Head. Slice 55 of 155.
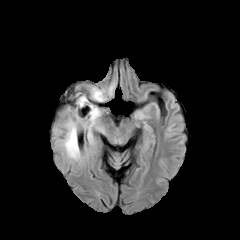
FLAIR MRI.
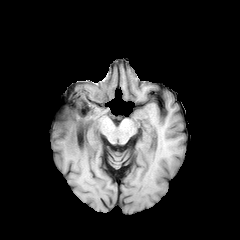
T1-weighted magnetic resonance.
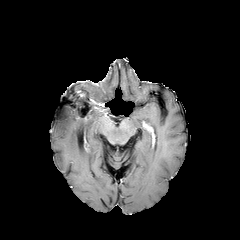
Post-contrast T1-weighted MR of the same slice.
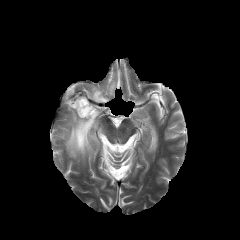
Same slice, T2-weighted MRI.
Segmented structures:
- edema: 52,81,116,163